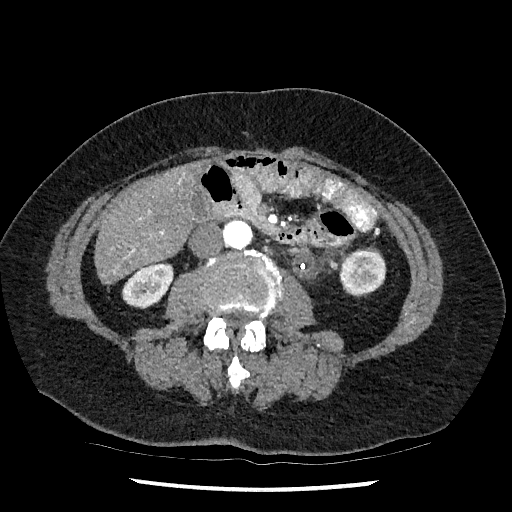 512x512; Computed tomography
The liver is at (left=96, top=161, right=205, bottom=283). 2 kidney regions are located at (left=123, top=264, right=172, bottom=307), (left=340, top=251, right=385, bottom=294).